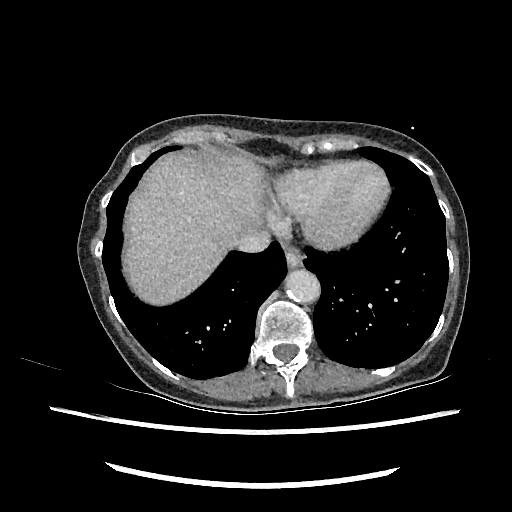 CT
liver:
  - 127:157:263:303